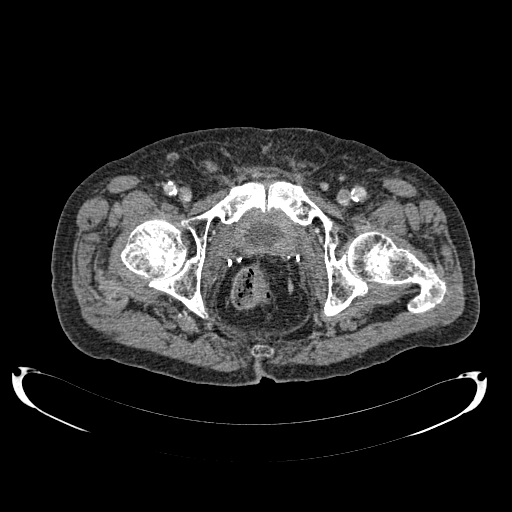
CT image | Lower abdomen
Urinary bladder = left=247, top=223, right=280, bottom=245.